CT

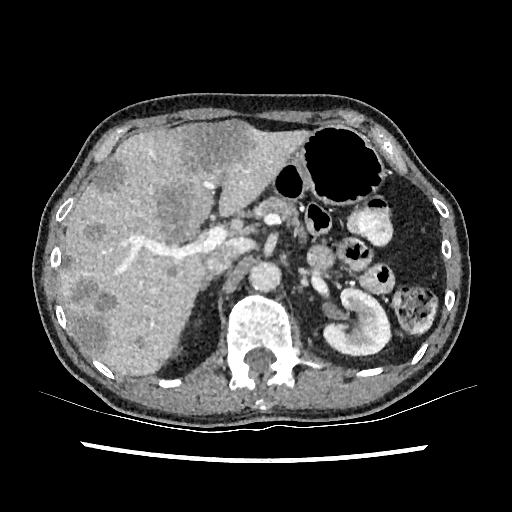
Kidney = box(312, 277, 327, 293); box(322, 289, 394, 358).
Liver lesion = box(61, 254, 74, 269); box(134, 336, 146, 348); box(71, 278, 118, 312); box(84, 223, 106, 240); box(71, 314, 108, 350); box(170, 122, 257, 174); box(92, 159, 122, 191); box(156, 183, 194, 241); box(167, 266, 177, 276).
Liver = box(59, 129, 308, 374).